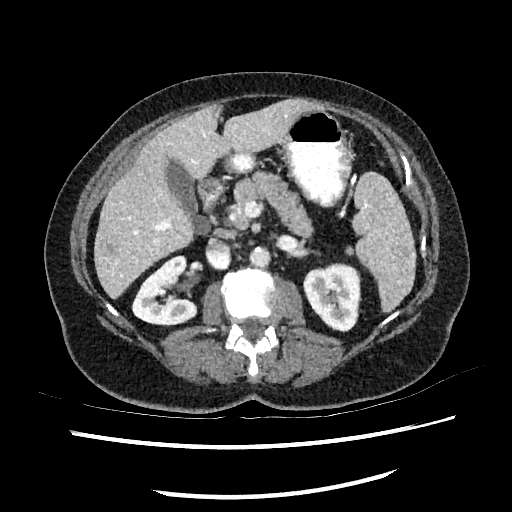

Computed tomography; Liver

kidney:
  - (x1=133, y1=256, x2=195, y2=324)
  - (x1=304, y1=266, x2=358, y2=330)
liver:
  - (x1=95, y1=98, x2=313, y2=299)
focal_liver_lesion:
  - (x1=101, y1=240, x2=116, y2=255)